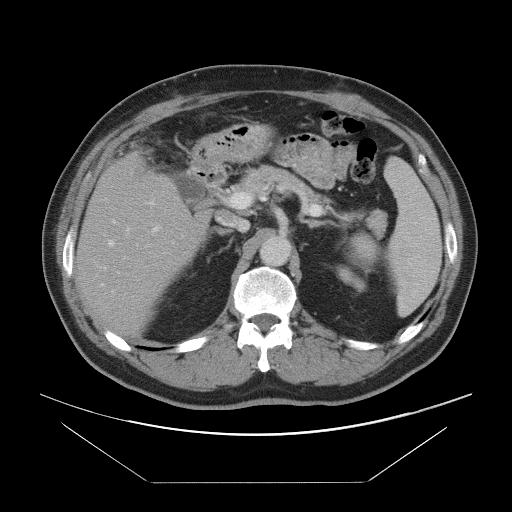

Liver | 512x512 px | CT image

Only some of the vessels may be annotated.
Hepatic vessel — 148,201,153,204; 153,227,158,230; 113,220,115,222.